FLAIR MR image.
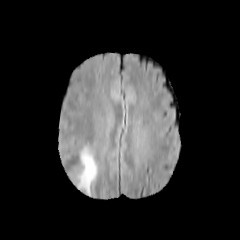
T1-weighted MRI.
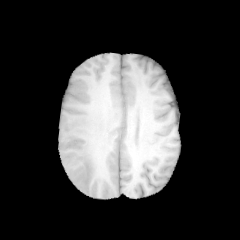
Post-contrast T1-weighted MR.
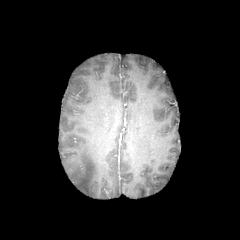
T2-weighted MRI.
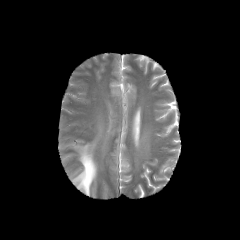
Head
The edema is located at [73,143,97,194].